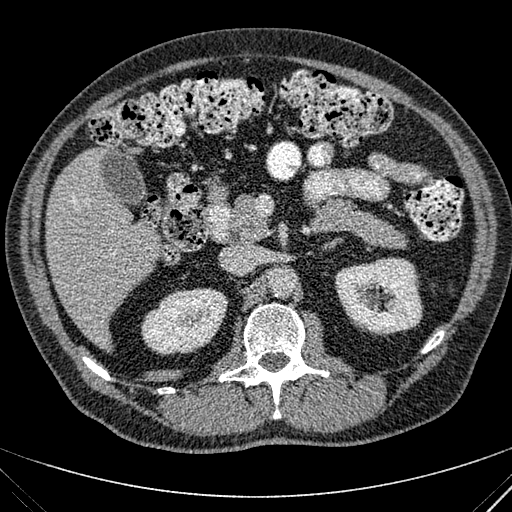

Abdomen | CT scan slice
<segmentation>
  <liver>{"x1": 45, "y1": 147, "x2": 160, "y2": 348}</liver>
  <kidney>{"x1": 142, "y1": 288, "x2": 227, "y2": 353}, {"x1": 335, "y1": 258, "x2": 421, "y2": 334}</kidney>
</segmentation>